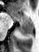

Hippocampus; Image size 39x52; MRI
Posterior hippocampus: 19 22 32 35.
Anterior hippocampus: 10 13 31 21.